Computed tomography. Slice index 56. 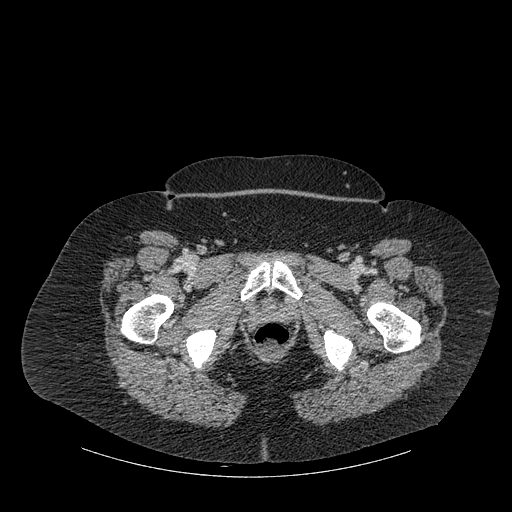
Bone: bounding box x1=186 y1=330 x2=215 y2=368, x1=324 y1=331 x2=352 y2=369, x1=121 y1=294 x2=173 y2=343, x1=367 y1=302 x2=420 y2=352, x1=241 y1=261 x2=302 y2=300.